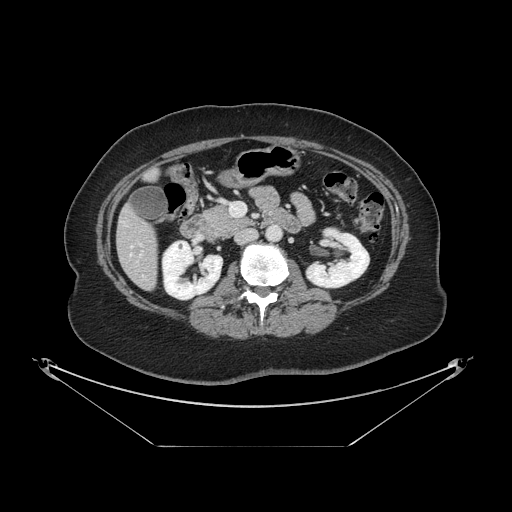
CT scan slice. 512x512.

Pancreas: bounding box [204,205,253,237].